Liver, CT, Image size 512x512
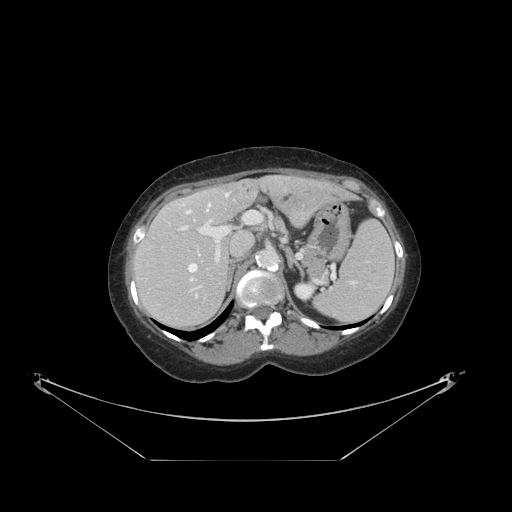

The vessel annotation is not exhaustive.
Segmented structures:
• liver tumor: (left=265, top=178, right=282, bottom=193)
• hepatic vessel: (left=185, top=211, right=189, bottom=213), (left=180, top=204, right=183, bottom=204), (left=190, top=279, right=192, bottom=280), (left=243, top=210, right=261, bottom=223), (left=195, top=295, right=196, bottom=297), (left=206, top=209, right=208, bottom=211), (left=198, top=219, right=229, bottom=260), (left=208, top=203, right=210, bottom=207), (left=188, top=264, right=196, bottom=271), (left=225, top=193, right=228, bottom=195), (left=180, top=227, right=185, bottom=229)